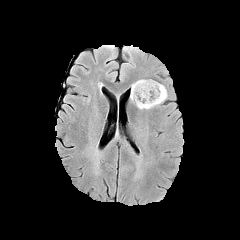
FLAIR MR image.
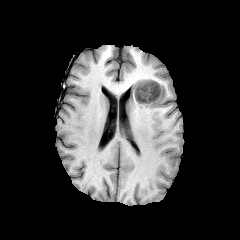
T1-weighted magnetic resonance of the same slice.
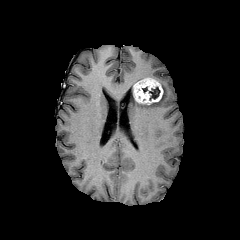
Post-contrast T1-weighted magnetic resonance of the same slice.
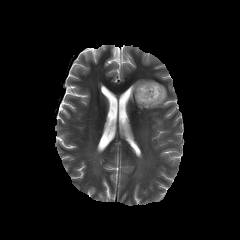
Same slice, T2-weighted magnetic resonance.
240x240, Brain
<segmentation>
  <edema>{"x1": 130, "y1": 83, "x2": 167, "y2": 109}</edema>
  <enhancing_tumor>{"x1": 133, "y1": 78, "x2": 162, "y2": 103}</enhancing_tumor>
  <non-enhancing_tumor_core>{"x1": 148, "y1": 86, "x2": 160, "y2": 100}</non-enhancing_tumor_core>
</segmentation>